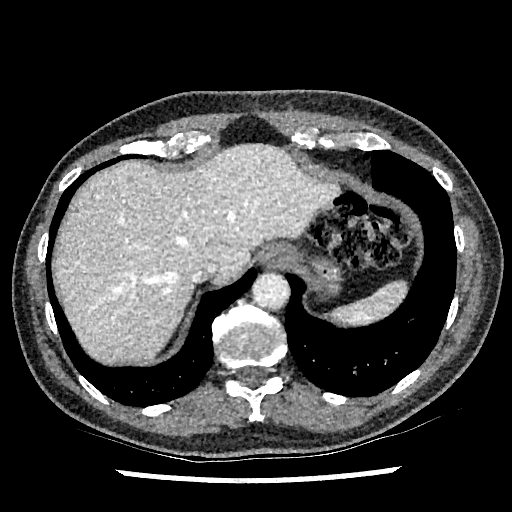 Liver | CT image | 512x512 px
<segmentation>
  <liver>[x1=55, y1=143, x2=338, y2=362]</liver>
</segmentation>